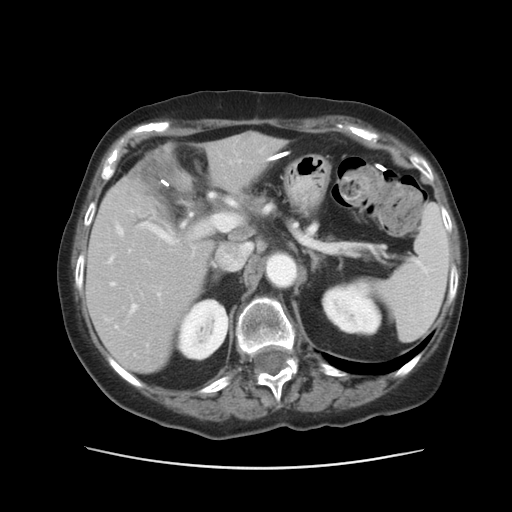 512x512. Liver. CT.

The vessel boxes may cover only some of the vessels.
- hepatic vessel (principal 15 of 18): box=[163, 229, 175, 237]; box=[228, 199, 236, 206]; box=[140, 222, 146, 228]; box=[192, 247, 194, 255]; box=[230, 161, 232, 163]; box=[115, 223, 122, 235]; box=[188, 213, 240, 237]; box=[110, 282, 114, 286]; box=[108, 256, 113, 263]; box=[182, 222, 185, 226]; box=[128, 304, 136, 314]; box=[236, 160, 239, 162]; box=[104, 318, 108, 321]; box=[128, 250, 130, 252]; box=[129, 211, 136, 212]
- liver tumor: box=[136, 155, 163, 185]